CT scan slice. Field of view 434 mm wide, 1.00 mm slice spacing. Slice 18/605.

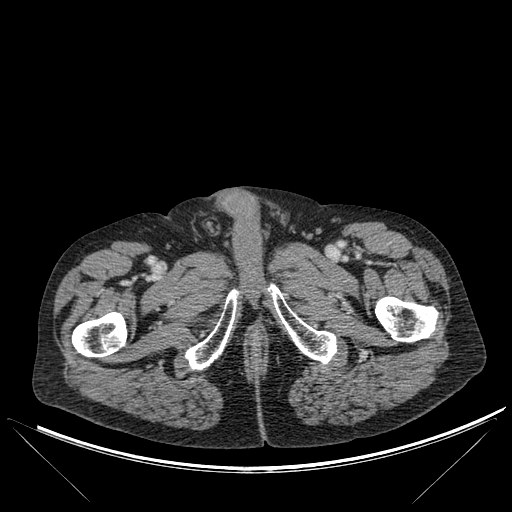
<segmentation>
  <bone>(left=185, top=289, right=237, bottom=369), (left=375, top=296, right=437, bottom=342), (left=268, top=284, right=336, bottom=363), (left=72, top=312, right=126, bottom=356)</bone>
</segmentation>